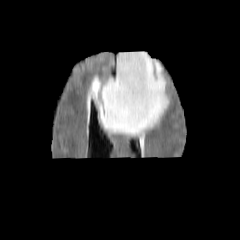
FLAIR MR.
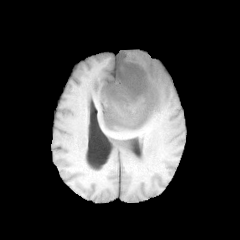
Same slice, T1-weighted MR.
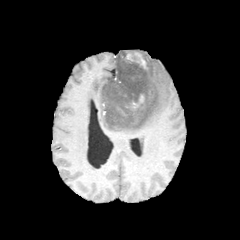
Same slice, post-contrast T1-weighted MRI.
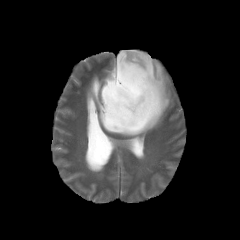
T2-weighted MR image.
240x240.
Non-enhancing tumor core at x1=103, y1=49, x2=156, y2=125.
Edema at x1=91, y1=50, x2=170, y2=135.